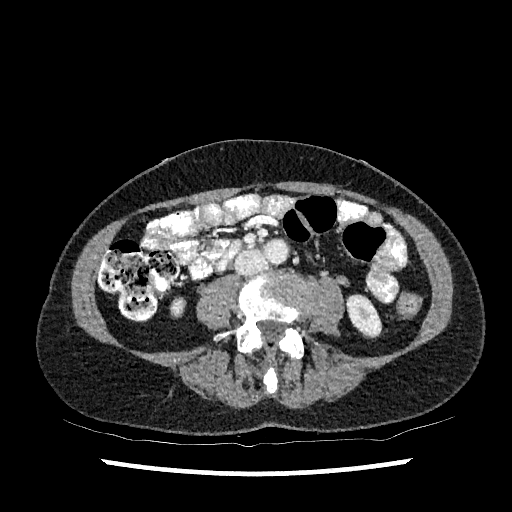 CT scan slice. 2 kidney regions appear at (347, 296, 380, 335), (172, 301, 181, 313).